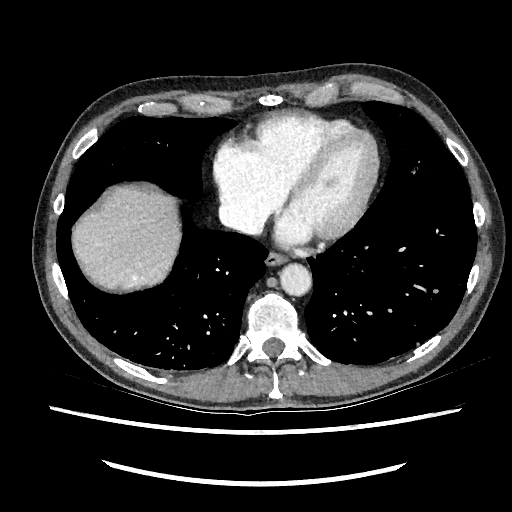

CT scan slice
<segmentation>
  <liver>73,190,180,286</liver>
</segmentation>